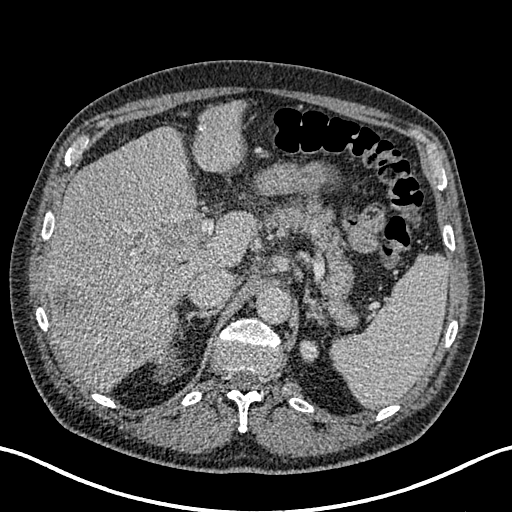

CT slice. Findings:
• focal liver lesion: (53, 280, 90, 325), (127, 338, 154, 361), (146, 219, 195, 275)
• kidney: (303, 342, 316, 358)
• liver: (46, 100, 256, 391)